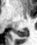

Magnetic resonance; Hippocampus

The posterior hippocampus is located at (16,30,27,37).